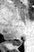 Hippocampus | Image size 34x52 | MR image

posterior hippocampus: 9,40,21,45